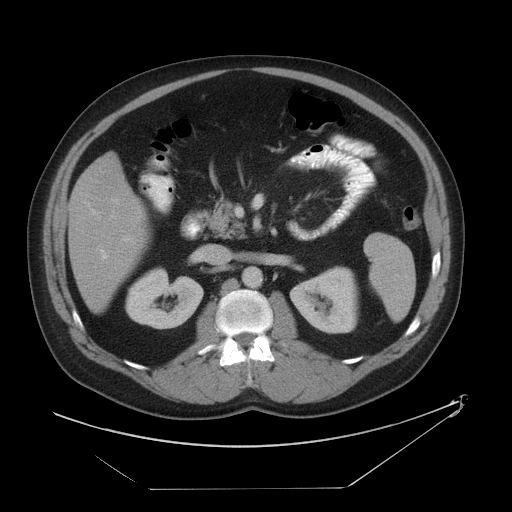 Abdomen; CT scan slice
Segmented structures:
• spleen: x1=364, y1=233, x2=415, y2=320